CT scan slice | 512x512 | Field of view 438 mm wide, 5.00 mm slice spacing 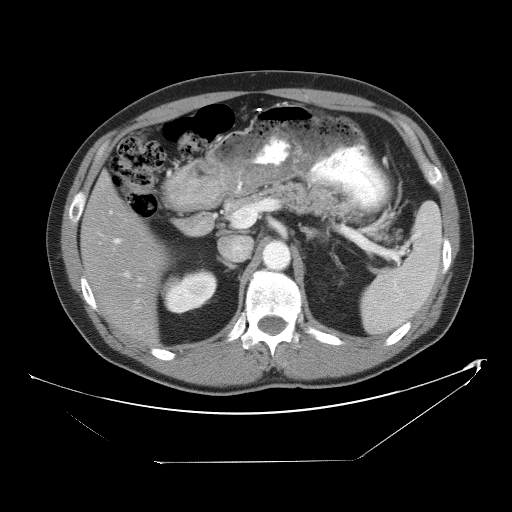 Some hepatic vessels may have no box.
7 hepatic vessel regions are bounded by (left=99, top=242, right=100, bottom=243), (left=139, top=277, right=143, bottom=281), (left=135, top=299, right=139, bottom=301), (left=114, top=238, right=118, bottom=242), (left=124, top=272, right=129, bottom=277), (left=109, top=210, right=112, bottom=213), (left=134, top=306, right=138, bottom=308).